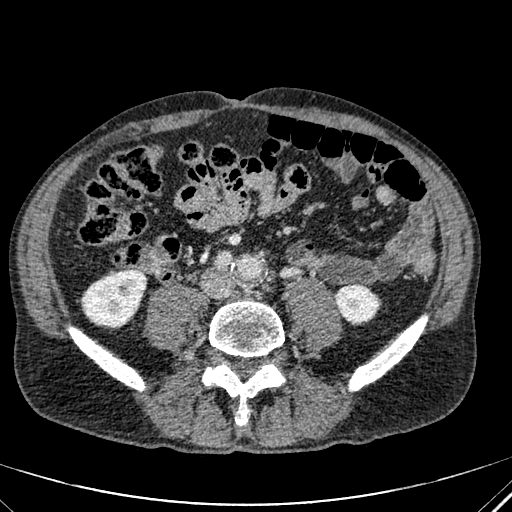

CT slice

{
  "kidney": [
    "(336, 285, 378, 322)",
    "(83, 270, 145, 326)"
  ]
}